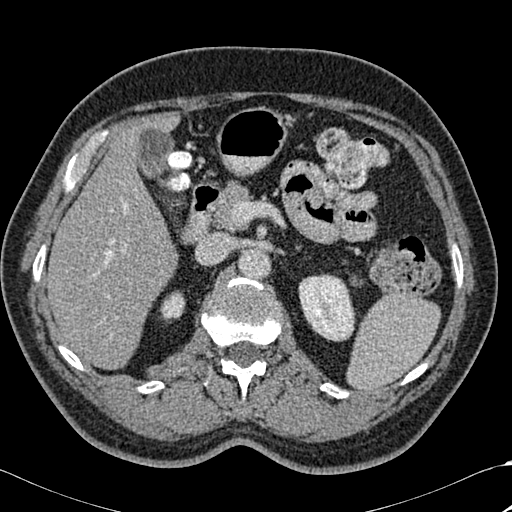
Computed tomography
2 kidney regions appear at 163 294 183 317, 299 276 353 340. 2 liver regions are bounded by 47 127 175 369, 160 113 177 129. 8 bone regions are located at 64 160 75 190, 402 364 426 383, 202 278 280 395, 320 383 348 397, 33 246 45 280, 60 346 82 369, 138 381 163 393, 452 245 462 285.